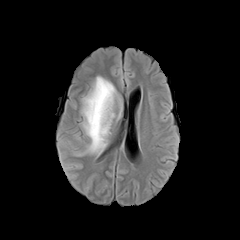
FLAIR MR image.
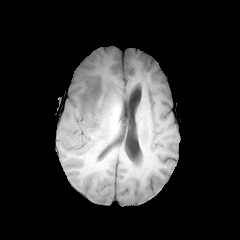
Same slice, T1-weighted magnetic resonance.
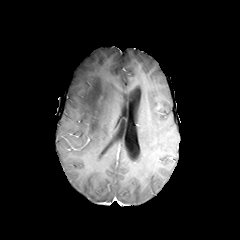
Post-contrast T1-weighted magnetic resonance.
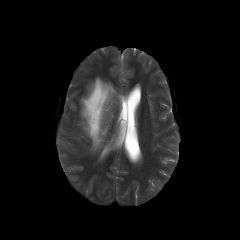
T2-weighted MRI of the same slice.
Edema: rect(80, 76, 115, 154).